240x240.
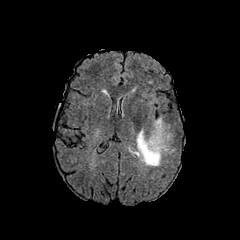
FLAIR MRI.
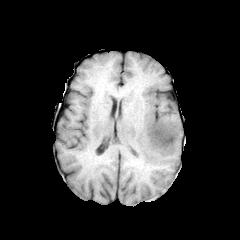
T1-weighted magnetic resonance of the same slice.
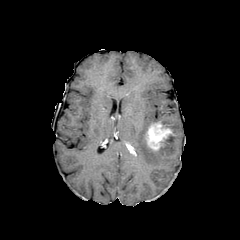
Post-contrast T1-weighted MR image of the same slice.
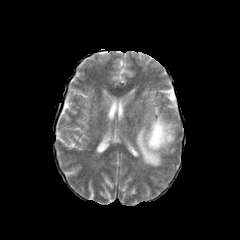
T2-weighted MRI.
<segmentation>
  <enhancing_tumor>(145, 118, 173, 151)</enhancing_tumor>
  <edema>(134, 125, 173, 166)</edema>
</segmentation>